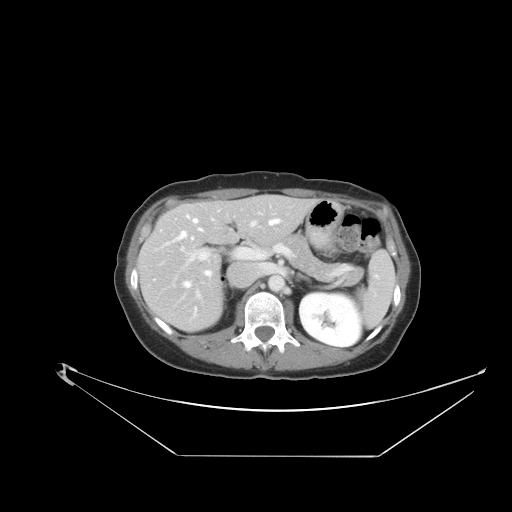
Computed tomography
2 pancreas regions are located at (341, 268, 363, 284), (286, 234, 337, 280).